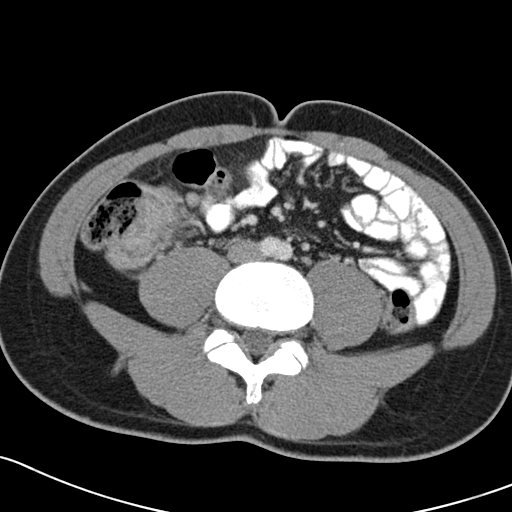
CT slice, Image size 512x512
Findings:
• colon tumor: box=[105, 184, 180, 270]